Slice index 523, CT scan slice

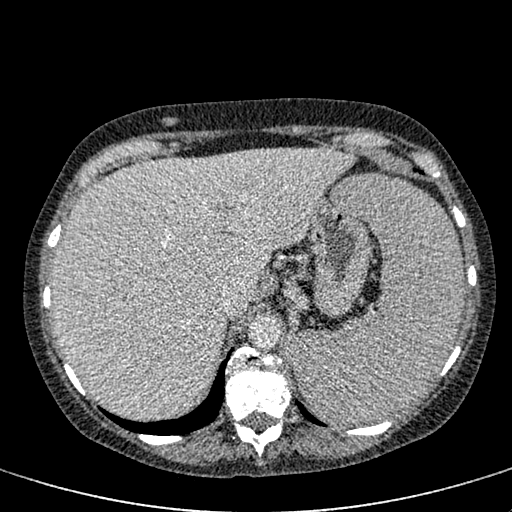

liver:
  - <box>53,149,354,417</box>